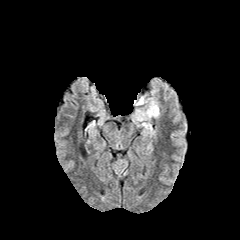
FLAIR MR.
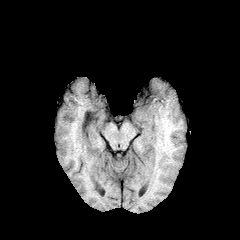
Same slice, T1-weighted magnetic resonance.
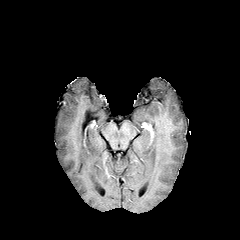
Same slice, post-contrast T1-weighted magnetic resonance.
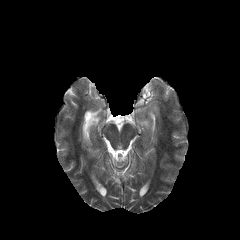
Same slice, T2-weighted MR.
Edema = <bbox>134, 90, 159, 130</bbox>.